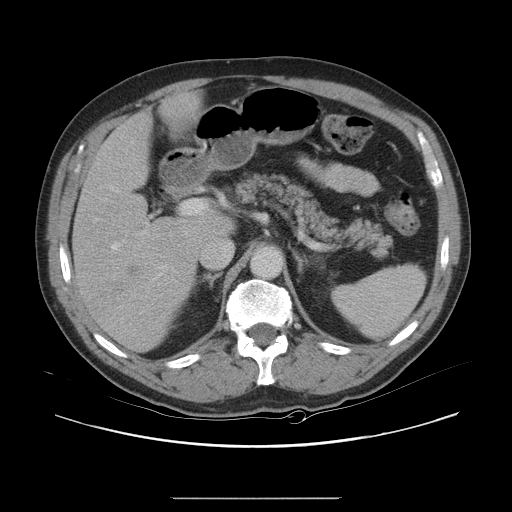

512x512 px. CT scan slice.
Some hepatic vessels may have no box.
Segmented structures:
- liver tumor: rect(109, 265, 139, 298)
- hepatic vessel: rect(153, 274, 160, 280); rect(139, 231, 146, 234); rect(139, 175, 141, 180); rect(110, 187, 118, 192); rect(111, 243, 119, 249); rect(122, 240, 125, 242)